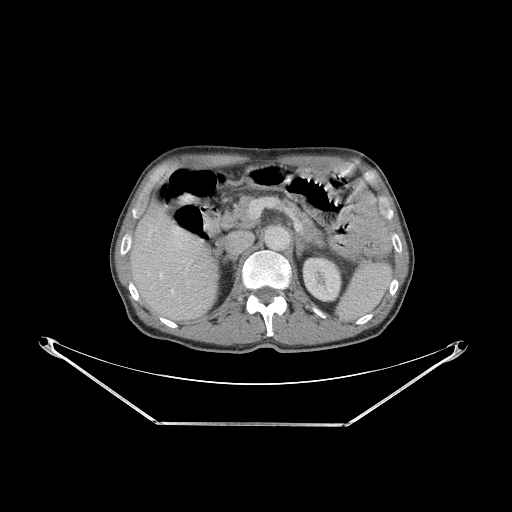 Image size 512x512; CT slice
8 bone regions are located at [121,235,130,254], [160,318,176,327], [392,234,401,252], [390,280,397,295], [247,295,286,335], [243,251,290,292], [356,314,371,323], [129,283,138,300]. The kidney is bounded by [303,258,339,300]. The liver is located at [131,200,219,319].